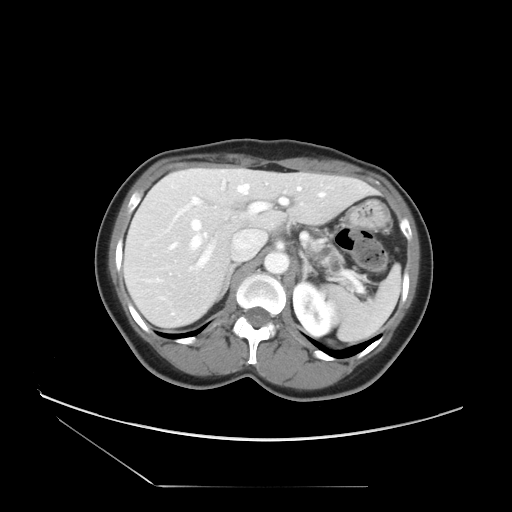 512x512, CT slice
The pancreas is located at (left=305, top=242, right=343, bottom=277).